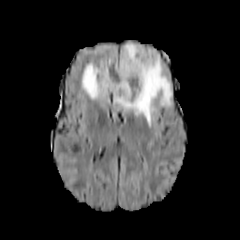
FLAIR MR.
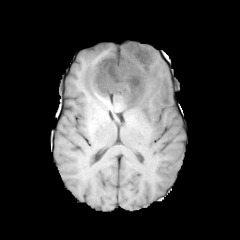
Same slice, T1-weighted MRI.
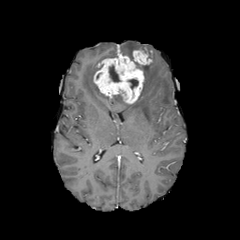
Post-contrast T1-weighted magnetic resonance.
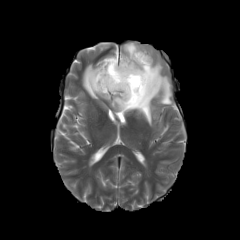
T2-weighted MR.
Head
Findings:
* enhancing tumor: box(94, 54, 144, 103); box(133, 49, 151, 66)
* edema: box(121, 42, 152, 61); box(82, 58, 173, 123)
* non-enhancing tumor core: box(128, 78, 138, 89); box(129, 54, 147, 71); box(108, 66, 121, 81); box(112, 94, 123, 102)